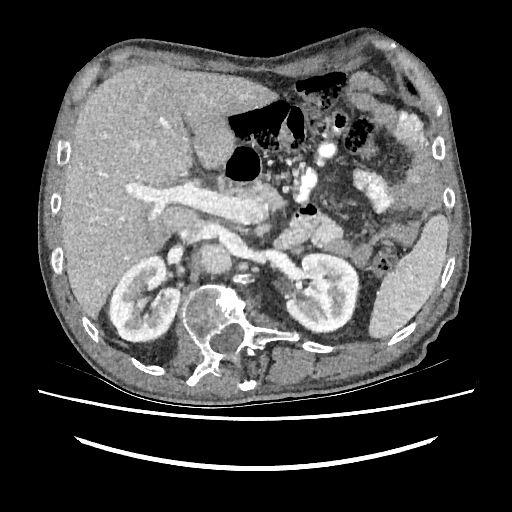 Image size 512x512; CT image
The focal liver lesion is located at {"x1": 142, "y1": 231, "x2": 150, "y2": 239}. The liver is at {"x1": 62, "y1": 65, "x2": 277, "y2": 318}. 2 kidney regions are located at {"x1": 287, "y1": 254, "x2": 357, "y2": 331}, {"x1": 110, "y1": 256, "x2": 179, "y2": 341}.